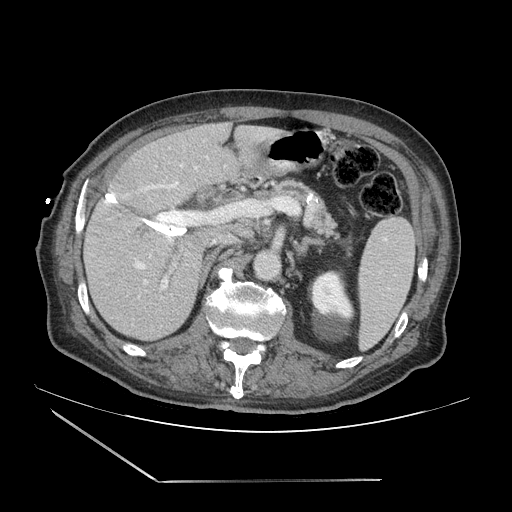 CT
Annotated regions:
- pancreas: (276,180,340,239)